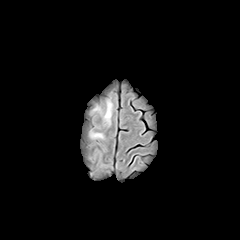
FLAIR MR.
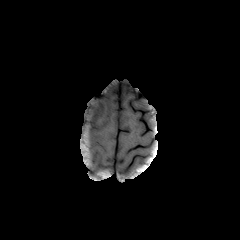
Same slice, T1-weighted MRI.
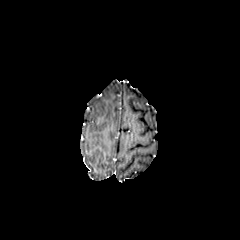
Same slice, post-contrast T1-weighted MR.
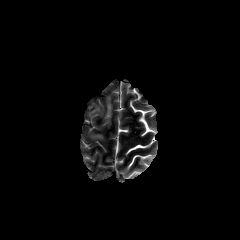
T2-weighted magnetic resonance.
Brain
Segmented structures:
* edema: region(104, 102, 111, 122)